Heart. MR image. Field of view 400 mm wide, 1.37 mm slice spacing.

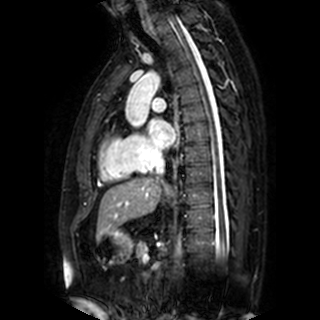 * left atrium: [x1=148, y1=118, x2=174, y2=148]